512x512 px; Slice 430/908; Abdomen; CT slice

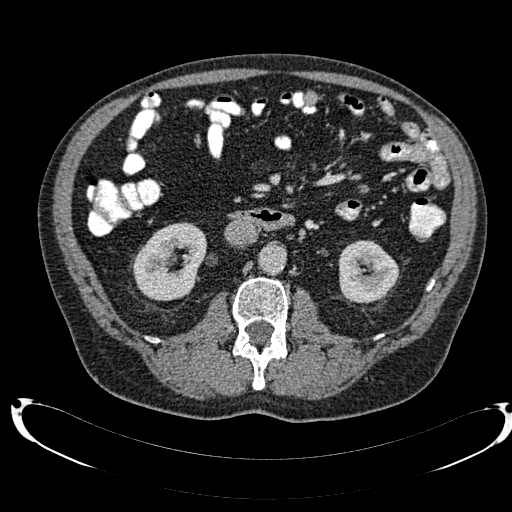
<segmentation>
  <kidney>133 222 206 300, 339 240 398 302</kidney>
</segmentation>